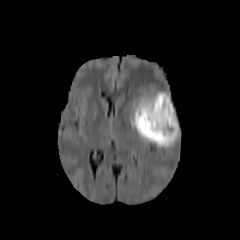
FLAIR magnetic resonance.
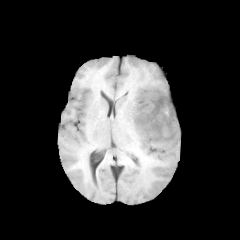
T1-weighted MR image.
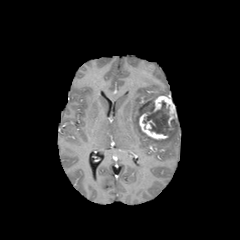
Post-contrast T1-weighted MRI.
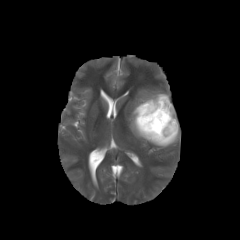
Same slice, T2-weighted MR image.
240x240 px
Edema: bounding box {"x1": 127, "y1": 92, "x2": 179, "y2": 148}.
Enhancing tumor: bounding box {"x1": 139, "y1": 111, "x2": 168, "y2": 139}, {"x1": 153, "y1": 95, "x2": 176, "y2": 129}.
Non-enhancing tumor core: bounding box {"x1": 140, "y1": 99, "x2": 176, "y2": 135}.